Slice index 131 | Image size 512x512 | CT slice

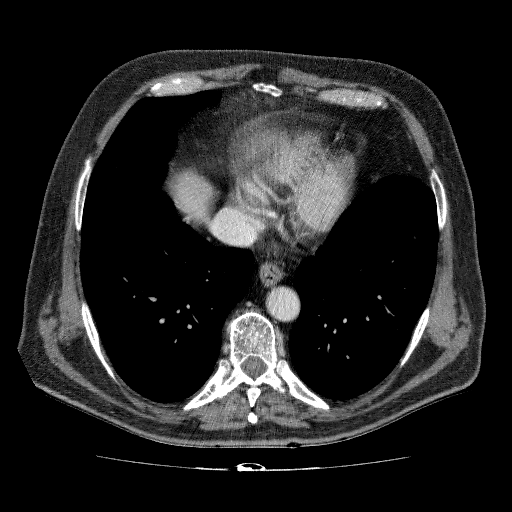 2 liver regions are located at bbox(236, 129, 282, 163); bbox(170, 169, 212, 222).